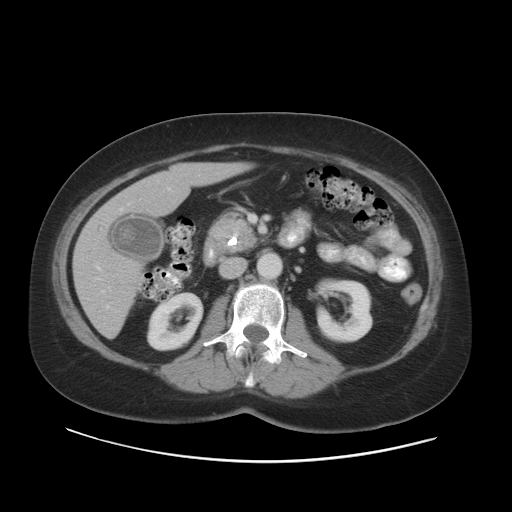 Computed tomography, 512x512

pancreatic_tumor:
  - {"x1": 230, "y1": 221, "x2": 251, "y2": 238}
pancreas:
  - {"x1": 209, "y1": 216, "x2": 258, "y2": 254}